MR 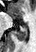 The posterior hippocampus lies within <box>15,24,27,41</box>.